Image size 240x240. Slice 93 of 155. Head.
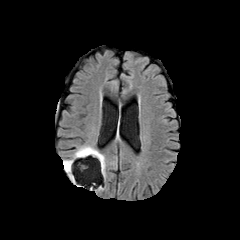
FLAIR MR.
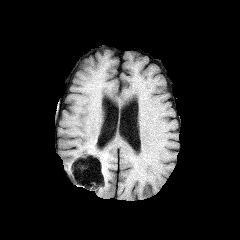
T1-weighted MR.
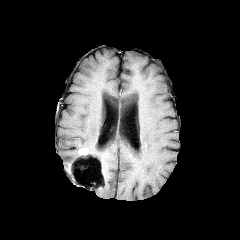
Post-contrast T1-weighted magnetic resonance.
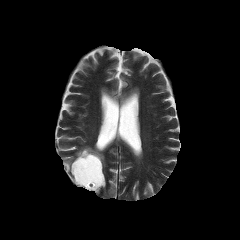
T2-weighted MRI.
{"non-enhancing_tumor_core": ["region(70, 149, 103, 177)"], "edema": ["region(100, 158, 105, 175)", "region(64, 145, 101, 166)"], "enhancing_tumor": ["region(78, 148, 93, 155)"]}